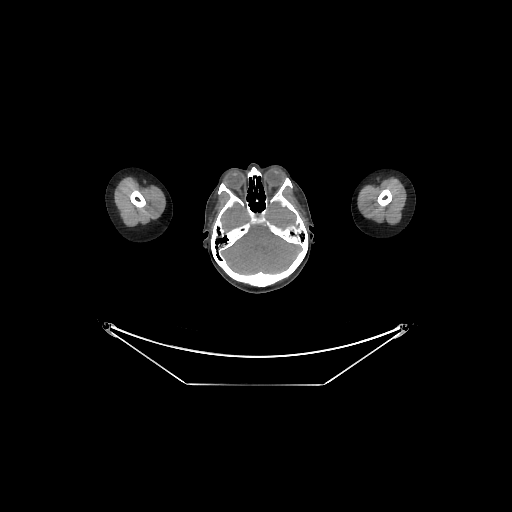
Computed tomography; Image size 512x512

3 brain regions are bounded by [220, 203, 250, 232], [221, 224, 299, 272], [265, 202, 296, 229].